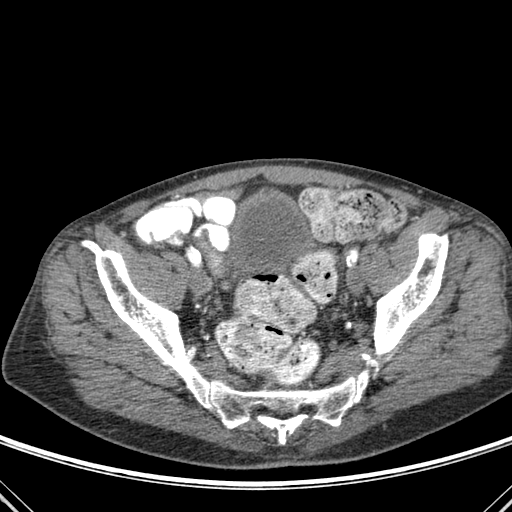
Image size 512x512, CT
<segmentation>
  <bone>(346, 257, 354, 266), (82, 240, 368, 428), (361, 233, 448, 365), (257, 414, 308, 444)</bone>
</segmentation>